CT. Image width 377 mm. Abdomen. Slice 40/134.

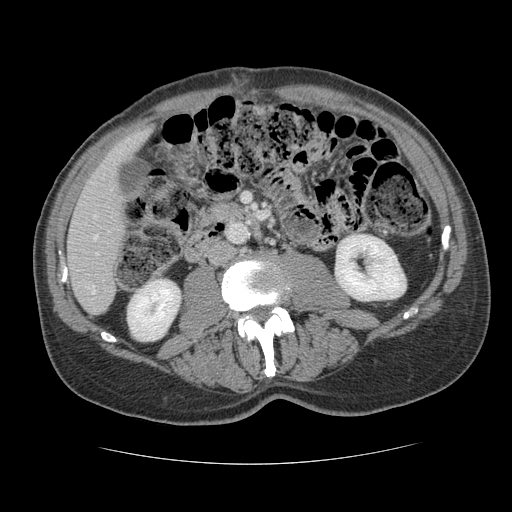 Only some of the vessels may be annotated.
Findings:
- hepatic vessel: 94, 215, 96, 216; 90, 285, 94, 293; 94, 234, 97, 238